240x240. Image width 240 mm.
FLAIR MR.
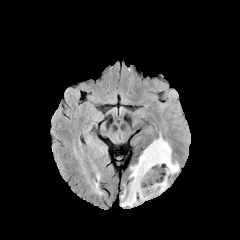
T1-weighted magnetic resonance.
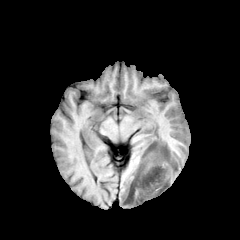
Post-contrast T1-weighted MRI.
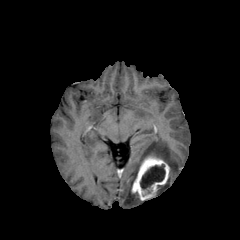
T2-weighted MR image.
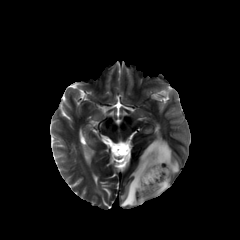
Annotated regions:
- enhancing tumor: x1=131 y1=155 x2=170 y2=201
- edema: x1=157 y1=179 x2=169 y2=194, x1=121 y1=136 x2=178 y2=206
- non-enhancing tumor core: x1=140 y1=164 x2=165 y2=188